Brain | Image size 240x240
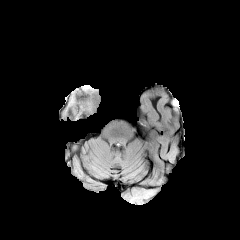
FLAIR MR.
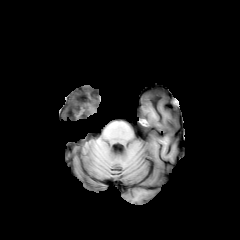
Same slice, T1-weighted MR.
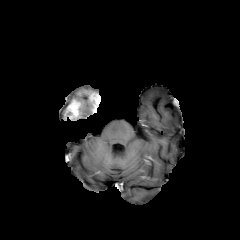
Post-contrast T1-weighted MR.
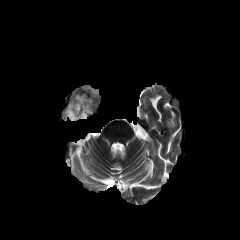
T2-weighted MR of the same slice.
Findings:
- enhancing tumor: 68:102:83:117
- non-enhancing tumor core: 71:92:97:117